Slice 123 of 155, 240x240 px
FLAIR MR.
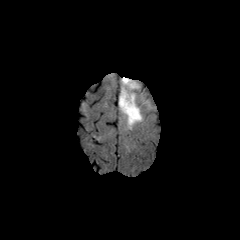
T1-weighted magnetic resonance.
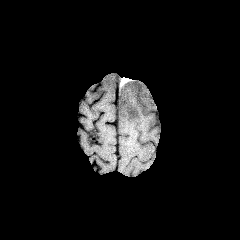
Post-contrast T1-weighted MR image.
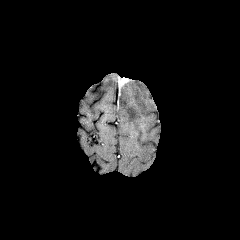
T2-weighted MRI.
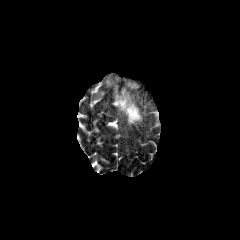
Edema: bounding box 118,77,150,128.